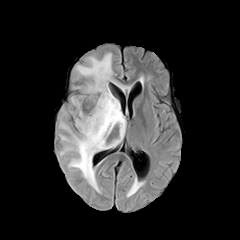
FLAIR MR image.
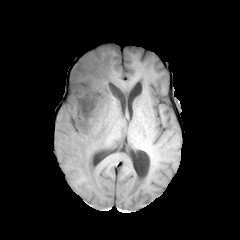
Same slice, T1-weighted MR image.
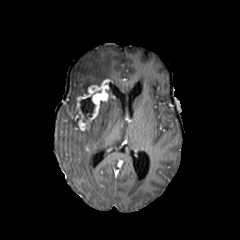
Post-contrast T1-weighted MR.
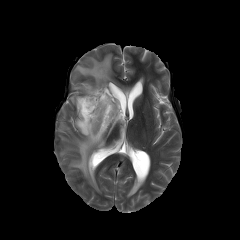
Same slice, T2-weighted MRI.
Head
Non-enhancing tumor core = left=78, top=97, right=94, bottom=118.
Edema = left=69, top=99, right=126, bottom=190; left=76, top=53, right=117, bottom=85; left=60, top=122, right=69, bottom=131.
Enhancing tumor = left=77, top=78, right=111, bottom=131.